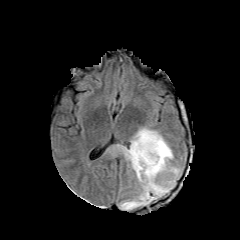
FLAIR MR.
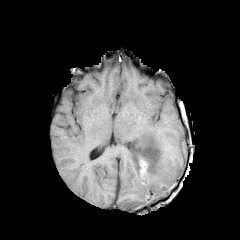
T1-weighted MR image of the same slice.
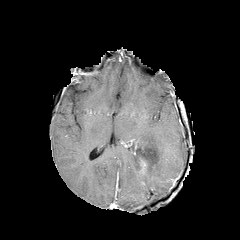
Post-contrast T1-weighted MRI.
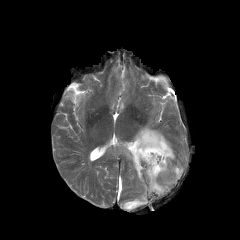
T2-weighted magnetic resonance.
Edema — 112,124,182,210.
Non-enhancing tumor core — 167,172,180,184.